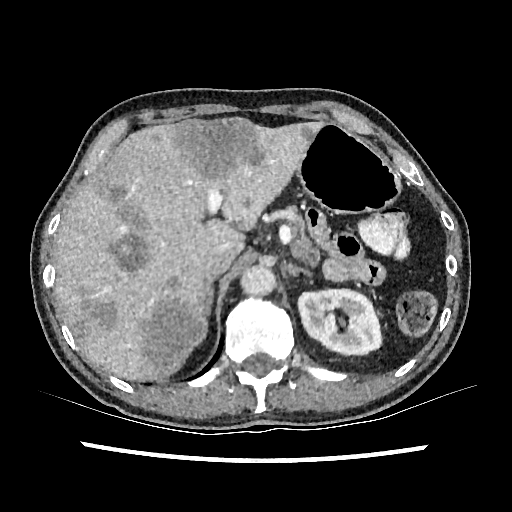
Abdomen; CT
Kidney = {"x1": 298, "y1": 289, "x2": 380, "y2": 358}.
Focal liver lesion = {"x1": 300, "y1": 125, "x2": 315, "y2": 142}, {"x1": 140, "y1": 299, "x2": 204, "y2": 373}, {"x1": 161, "y1": 276, "x2": 179, "y2": 290}, {"x1": 172, "y1": 118, "x2": 266, "y2": 181}, {"x1": 111, "y1": 202, "x2": 149, "y2": 274}, {"x1": 73, "y1": 288, "x2": 117, "y2": 342}, {"x1": 105, "y1": 183, "x2": 127, "y2": 203}, {"x1": 242, "y1": 197, "x2": 251, "y2": 208}.
Liver = {"x1": 55, "y1": 122, "x2": 324, "y2": 377}.